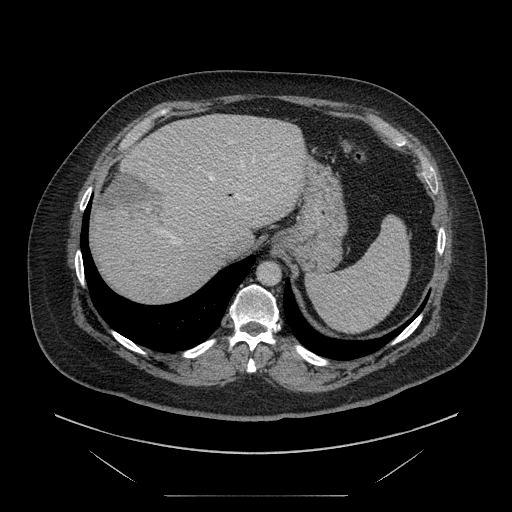

Image size 512x512 | CT image | Abdomen

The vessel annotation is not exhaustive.
hepatic_vessel:
  - l=244, t=169, r=245, b=170
  - l=249, t=179, r=255, b=181
  - l=156, t=230, r=182, b=243
  - l=264, t=155, r=274, b=160
liver_tumor:
  - l=99, t=174, r=161, b=216